Field of view 240x240 mm. Brain.
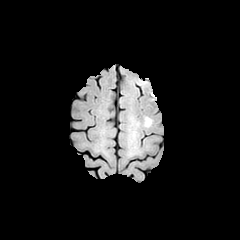
FLAIR MRI.
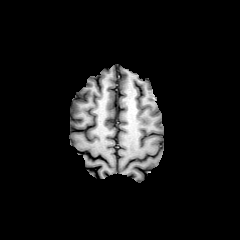
T1-weighted MR of the same slice.
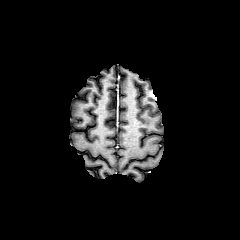
Post-contrast T1-weighted MR.
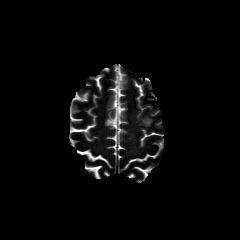
T2-weighted MR of the same slice.
<segmentation>
  <edema>(139, 116, 151, 126)</edema>
</segmentation>